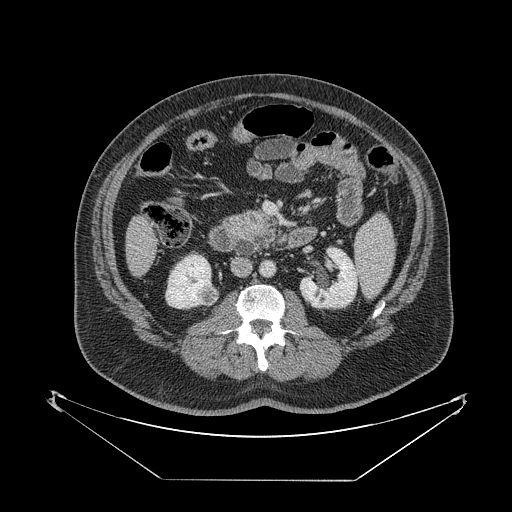 CT scan slice

Pancreatic tumor at {"x1": 240, "y1": 211, "x2": 262, "y2": 234}.
Pancreas at {"x1": 227, "y1": 213, "x2": 274, "y2": 255}.